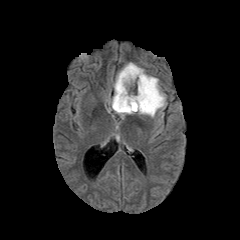
FLAIR MR.
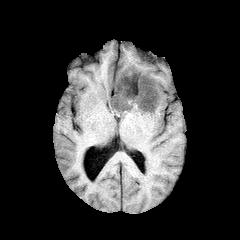
T1-weighted MR of the same slice.
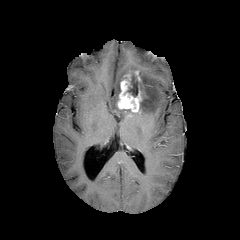
Post-contrast T1-weighted MR image of the same slice.
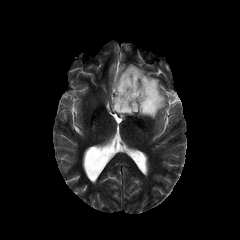
T2-weighted MR.
Head
Edema: bounding box (x1=108, y1=62, x2=167, y2=121).
Enhancing tumor: bounding box (x1=116, y1=74, x2=142, y2=111).
Non-enhancing tumor core: bounding box (x1=114, y1=83, x2=124, y2=111), (x1=125, y1=70, x2=155, y2=112).